FLAIR MR image.
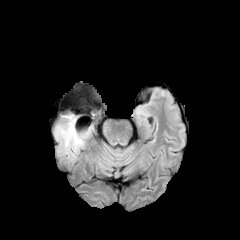
T1-weighted MRI.
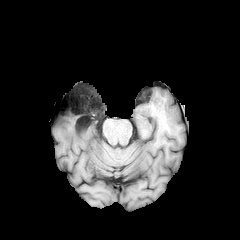
Post-contrast T1-weighted MR.
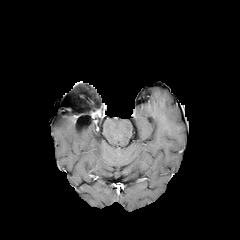
T2-weighted MR image.
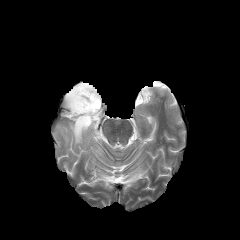
240x240 px
{"non-enhancing_tumor_core": ["[75,105,98,117]"], "edema": ["[54,112,91,156]"]}